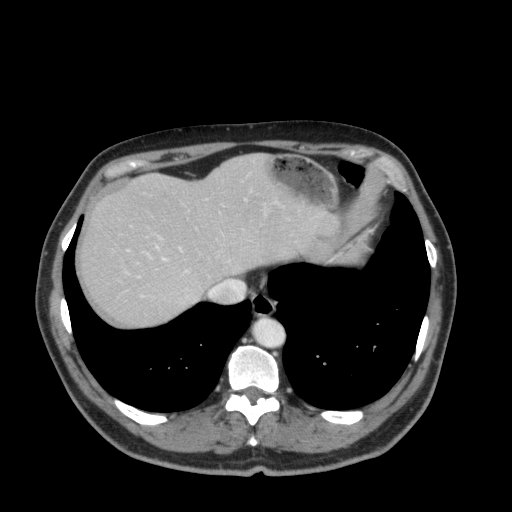
CT slice.

liver:
  - left=81, top=155, right=338, bottom=325